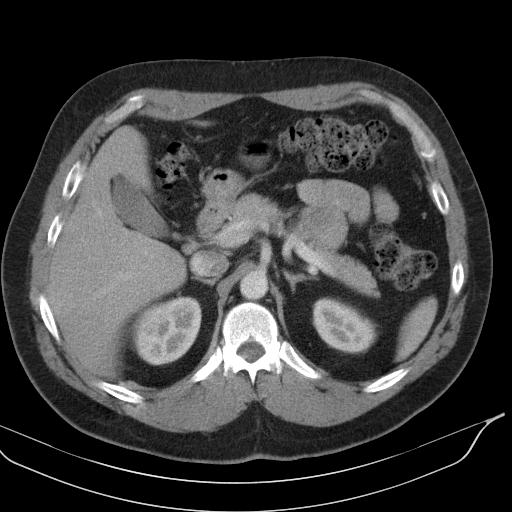

512x512. CT image. Annotated regions:
• spleen: (left=398, top=299, right=436, bottom=357)